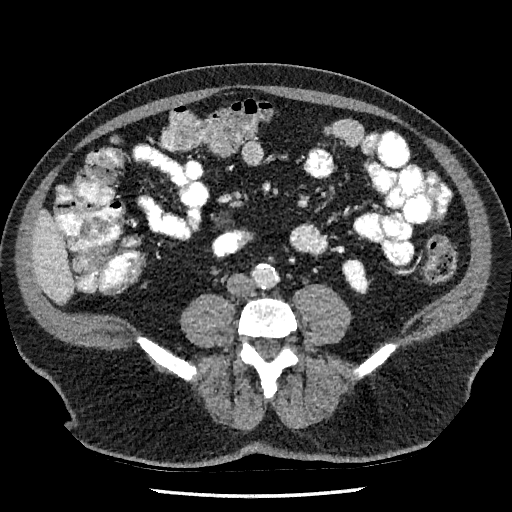 CT scan slice

Kidney at x1=343 y1=261 x2=366 y2=292.
Liver at x1=33 y1=210 x2=72 y2=302.